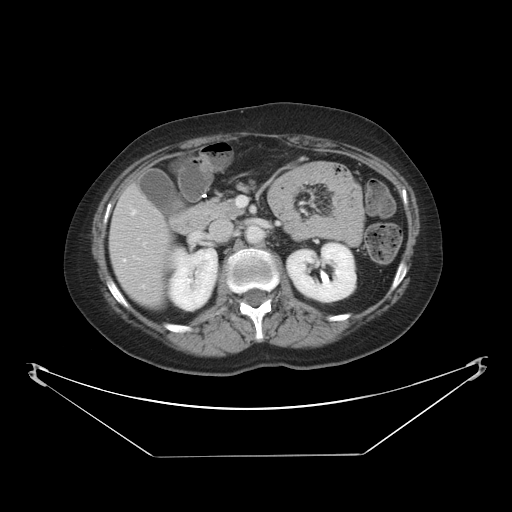
Abdomen | CT image

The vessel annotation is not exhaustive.
<segmentation>
  <hepatic_vessel>box=[132, 210, 135, 214]; box=[123, 259, 125, 261]</hepatic_vessel>
</segmentation>